FLAIR MRI.
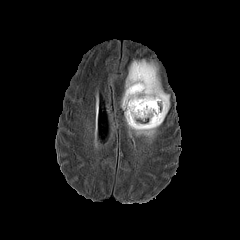
T1-weighted MR image.
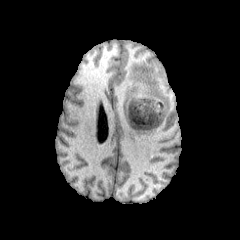
Post-contrast T1-weighted MR image.
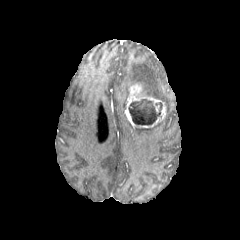
T2-weighted MRI.
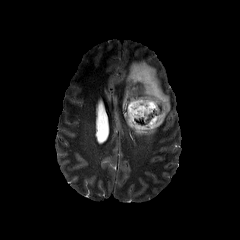
Non-enhancing tumor core: bounding box x1=128 y1=99 x2=162 y2=126.
Edema: bounding box x1=122 y1=59 x2=169 y2=112, x1=127 y1=120 x2=161 y2=141.
Enhancing tumor: bounding box x1=125 y1=85 x2=166 y2=128.